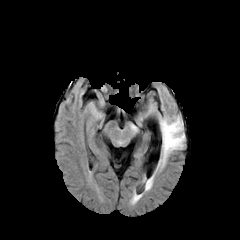
FLAIR magnetic resonance.
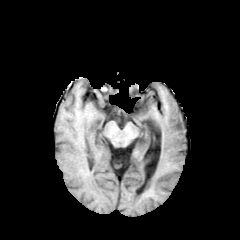
T1-weighted MR.
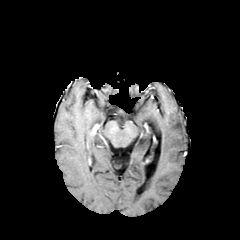
Post-contrast T1-weighted MR image.
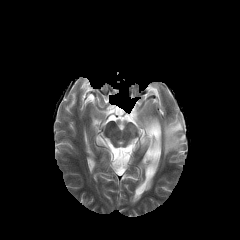
T2-weighted magnetic resonance of the same slice.
Brain
Segmented structures:
• edema: region(130, 191, 140, 203); region(160, 116, 184, 165); region(142, 176, 153, 190)